Pelvis | Slice 167/836 | CT image
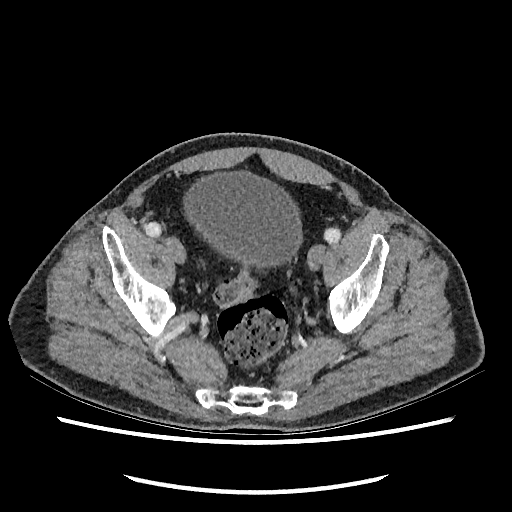 urinary bladder: box=[184, 171, 302, 270]